Field of view 240x240 mm; Slice 58/155; Head
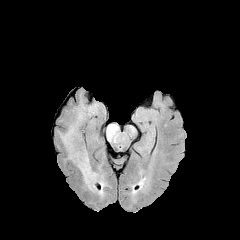
FLAIR MR image.
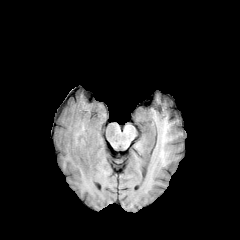
T1-weighted MR image of the same slice.
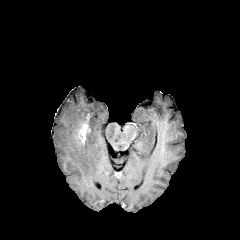
Post-contrast T1-weighted MR.
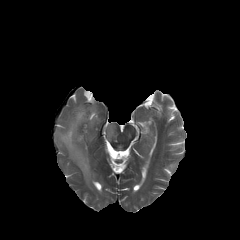
T2-weighted MRI of the same slice.
<segmentation>
  <edema>left=76, top=105, right=86, bottom=122; left=106, top=124, right=115, bottom=141; left=60, top=125, right=104, bottom=196</edema>
  <enhancing_tumor>left=78, top=124, right=87, bottom=142</enhancing_tumor>
</segmentation>